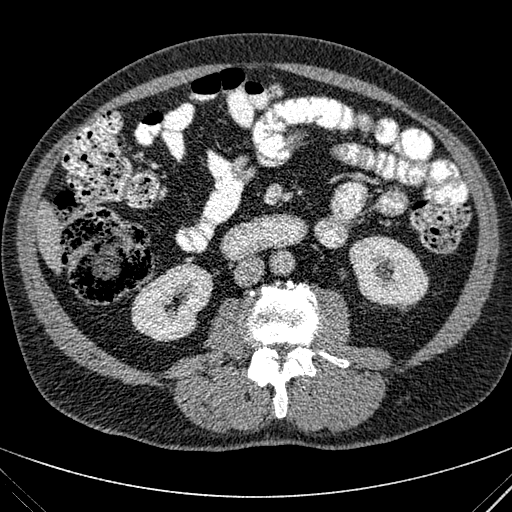 CT image
Liver = box(36, 201, 61, 269).
Kidney = box(132, 263, 212, 341); box(349, 237, 427, 305).